Abdomen | Image size 512x512 | Field of view 475x475 mm | CT image

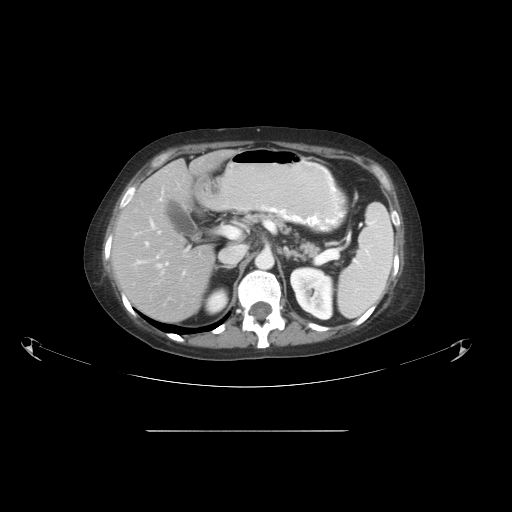

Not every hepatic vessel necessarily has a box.
Hepatic vessel: l=134, t=260, r=147, b=265; l=150, t=220, r=155, b=229; l=183, t=271, r=185, b=274; l=145, t=242, r=148, b=245; l=157, t=262, r=168, b=273; l=156, t=255, r=158, b=258; l=158, t=230, r=160, b=233; l=159, t=190, r=163, b=200; l=184, t=248, r=188, b=252; l=169, t=243, r=170, b=244.